Slice 36/75, CT image
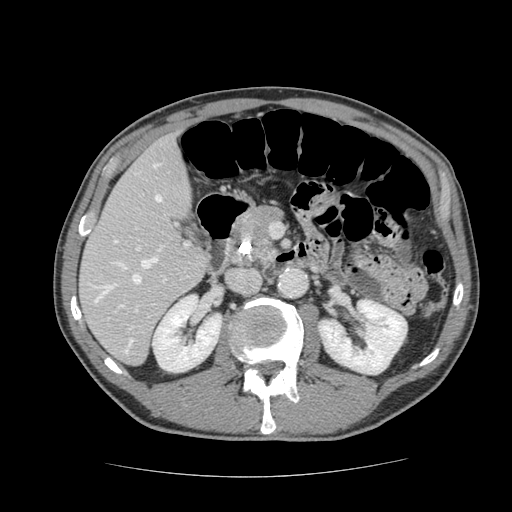 pancreatic tumor: region(244, 207, 276, 234) | pancreas: region(228, 204, 286, 267)